Field of view 240 mm wide, 1.00 mm slice spacing; Head
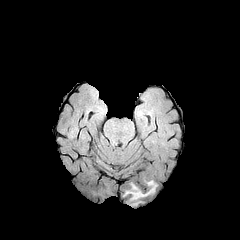
FLAIR MRI.
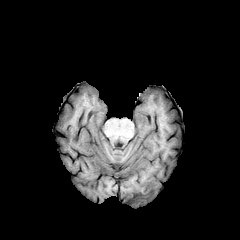
T1-weighted MR of the same slice.
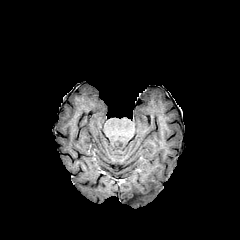
Post-contrast T1-weighted MR image.
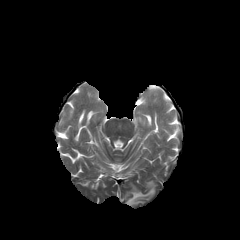
Same slice, T2-weighted MR image.
<segmentation>
  <edema>125 181 155 203</edema>
</segmentation>